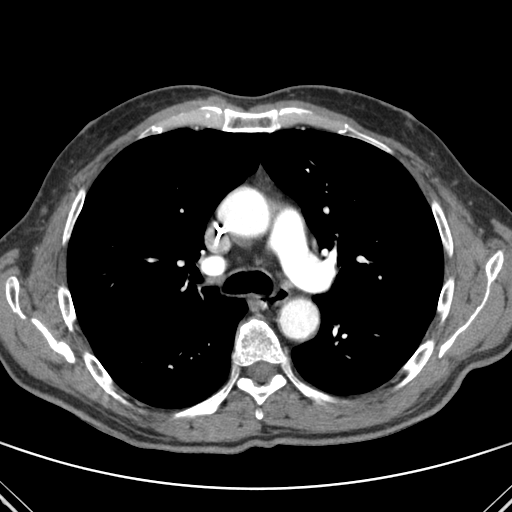

CT scan slice.

Bone: box=[84, 352, 125, 402]; box=[58, 287, 75, 330]; box=[255, 410, 262, 419]; box=[364, 136, 385, 148]; box=[31, 318, 74, 362]; box=[201, 106, 307, 132]; box=[174, 318, 335, 417]; box=[63, 189, 84, 242]; box=[438, 278, 453, 320]; box=[432, 201, 452, 255]; box=[399, 340, 433, 386]; box=[439, 251, 503, 357]; box=[6, 277, 25, 318]; box=[140, 125, 162, 137]; box=[335, 124, 349, 133].
Lung: box=[67, 128, 443, 408].